FLAIR MR.
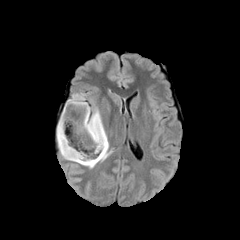
T1-weighted MR.
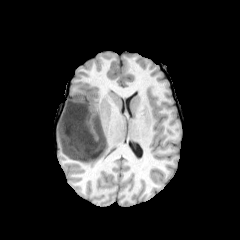
Post-contrast T1-weighted MR image.
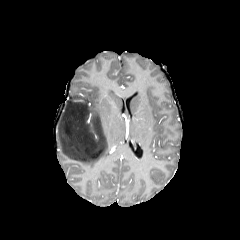
T2-weighted MR.
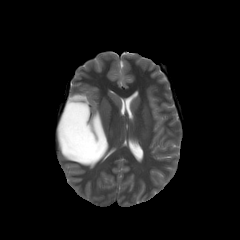
Image size 240x240
Edema: bounding box (left=56, top=93, right=109, bottom=168).
Non-enhancing tumor core: bounding box (left=57, top=94, right=106, bottom=161).